CT slice, Abdomen 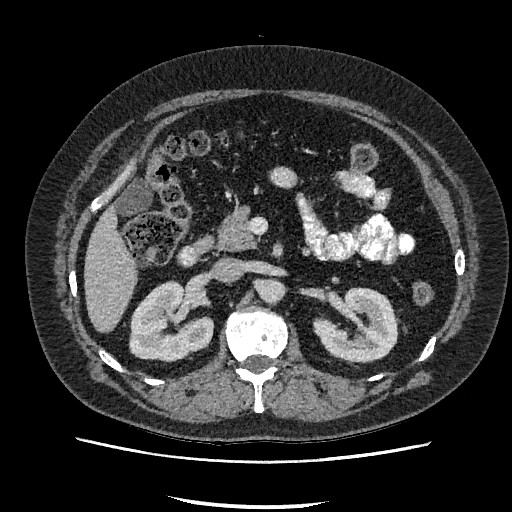

* kidney: box(315, 289, 396, 360); box(130, 283, 212, 359)
* liver: box(84, 205, 137, 331)